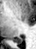
Image size 36x49; MR

Posterior hippocampus at 13 37 22 43.